Slice 89/168, Image size 512x512, Computed tomography
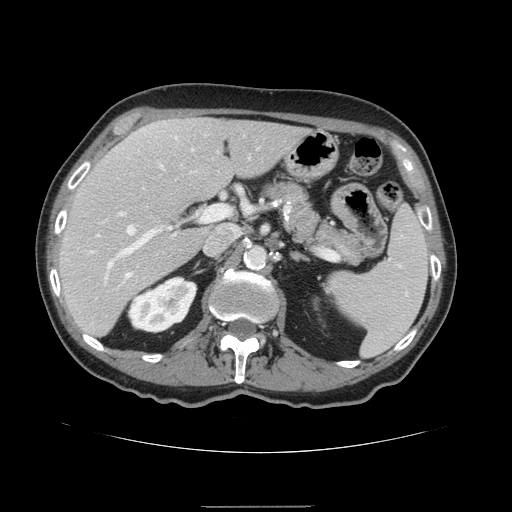

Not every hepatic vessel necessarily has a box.
hepatic vessel: 118,229,158,255; 125,273,131,277; 106,276,106,279; 109,260,113,267; 201,205,230,221; 119,212,123,214; 248,155,250,157; 160,164,162,167; 205,224,235,253; 127,225,134,233; 167,226,171,228